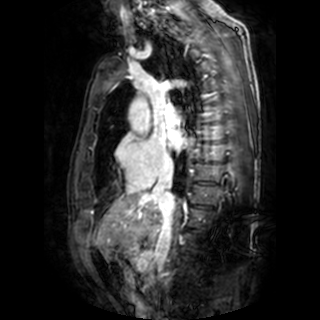
Heart, Magnetic resonance

The left atrium appears at rect(168, 130, 190, 150).